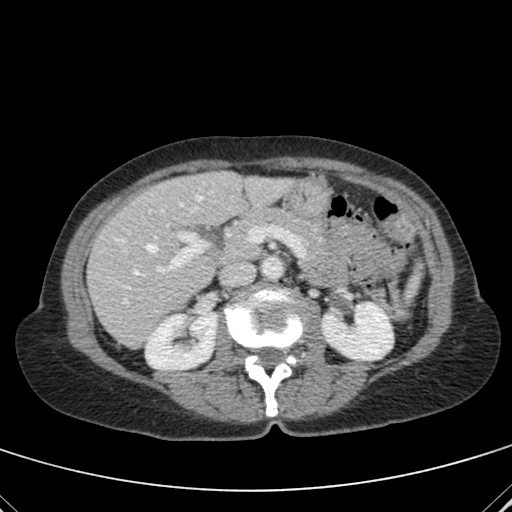 Abdomen | CT

kidney: 146,314,216,369; 322,306,392,359 | liver: 87,172,291,345